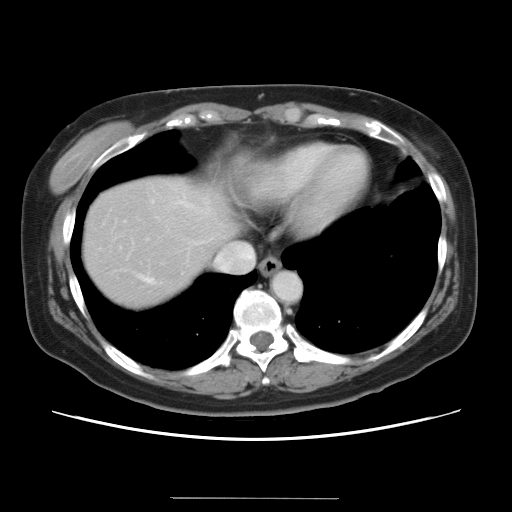 Abdomen | CT
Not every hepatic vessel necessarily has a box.
Hepatic vessel at <bbox>179, 203, 199, 211</bbox>, <bbox>215, 247, 254, 272</bbox>, <bbox>196, 242, 204, 243</bbox>, <bbox>141, 277, 153, 282</bbox>.